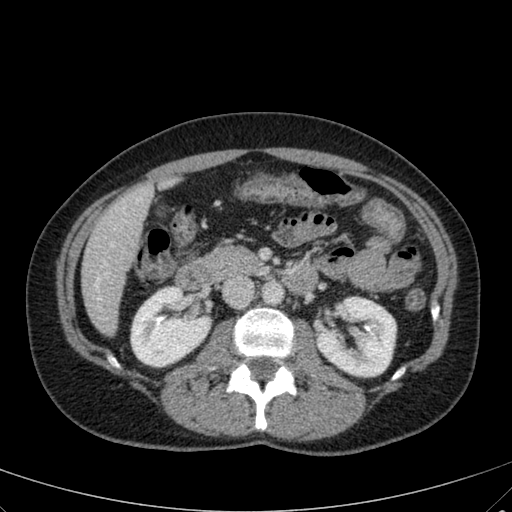

CT slice | Abdomen

{
  "liver": [
    "left=81, top=183, right=153, bottom=335",
    "left=157, top=178, right=174, bottom=190"
  ],
  "kidney": [
    "left=131, top=287, right=209, bottom=366",
    "left=317, top=297, right=395, bottom=376"
  ]
}